FLAIR MR image.
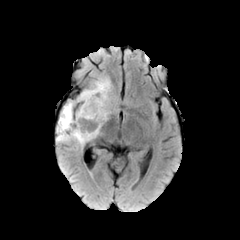
T1-weighted MR image.
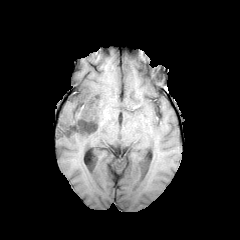
Post-contrast T1-weighted MRI.
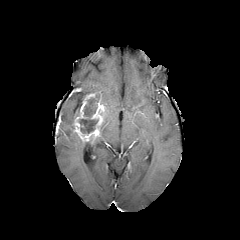
T2-weighted MR image.
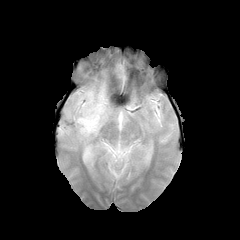
The edema appears at 57:77:113:151. 2 non-enhancing tumor core regions appear at 84:98:96:117, 79:118:97:133. The enhancing tumor lies within 73:93:104:141.